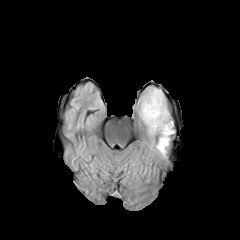
FLAIR MRI.
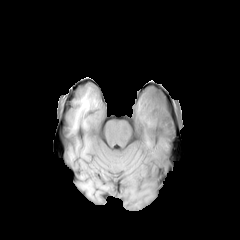
Same slice, T1-weighted MR image.
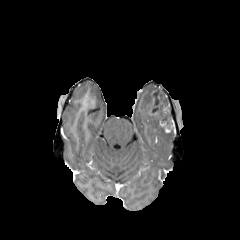
Post-contrast T1-weighted MR of the same slice.
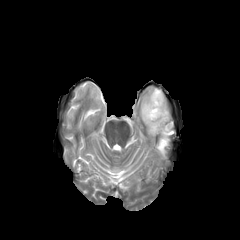
T2-weighted MR of the same slice.
Brain
<segmentation>
  <non-enhancing_tumor_core>146,87,173,132</non-enhancing_tumor_core>
  <edema>136,86,174,160</edema>
</segmentation>